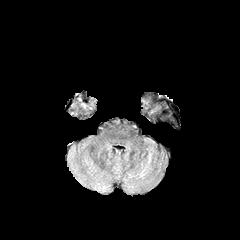
FLAIR MR image.
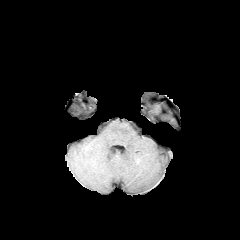
T1-weighted MR image.
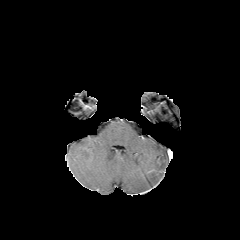
Post-contrast T1-weighted MR image.
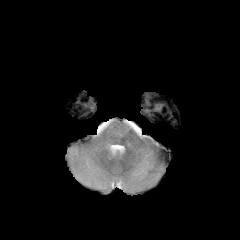
Same slice, T2-weighted MRI.
Head
2 edema regions are bounded by {"x1": 127, "y1": 167, "x2": 144, "y2": 188}, {"x1": 86, "y1": 166, "x2": 96, "y2": 179}.